CT scan slice; Liver 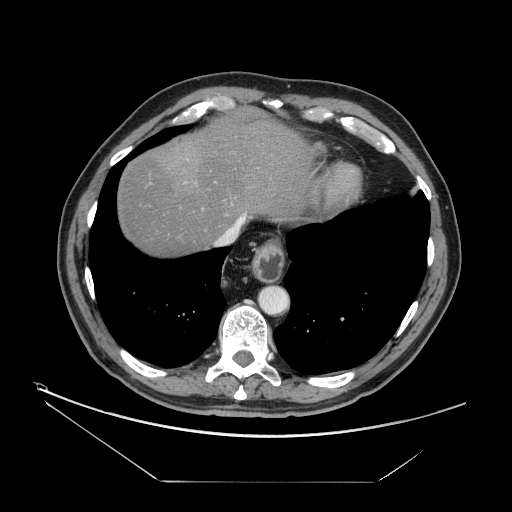

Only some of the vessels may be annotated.
{"hepatic_vessel": ["236,217,242,222"]}